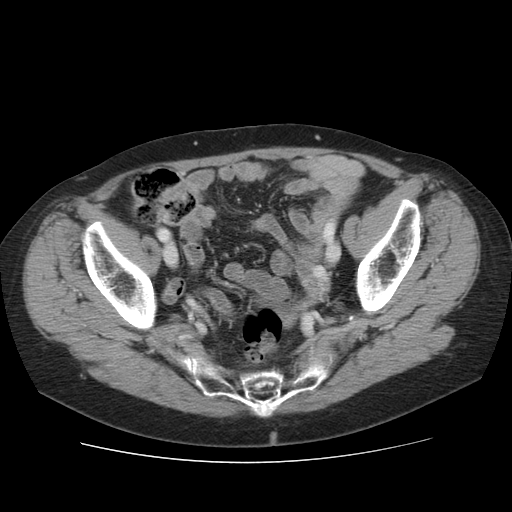 CT image
Bone: bounding box l=195, t=321, r=202, b=332; l=355, t=198, r=422, b=315; l=315, t=312, r=334, b=322; l=81, t=221, r=373, b=414.